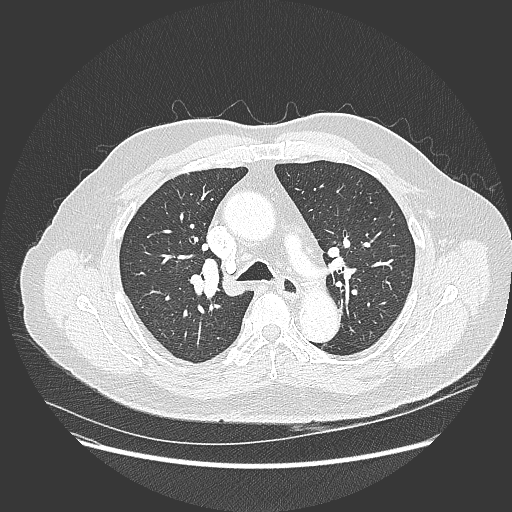 CT scan slice, Lung

Lung tumor at {"x1": 331, "y1": 236, "x2": 345, "y2": 249}.